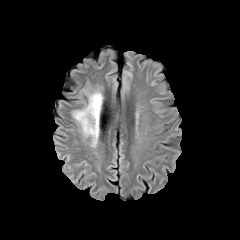
FLAIR magnetic resonance.
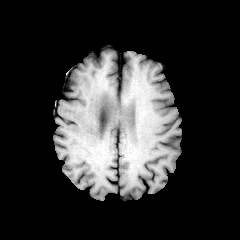
T1-weighted MR image.
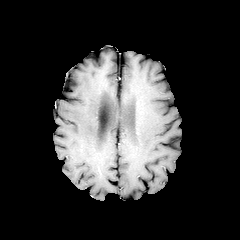
Post-contrast T1-weighted magnetic resonance.
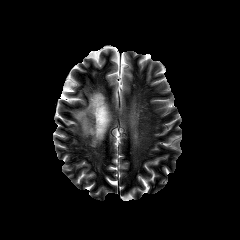
Same slice, T2-weighted MR image.
Image size 240x240; Head
<segmentation>
  <edema>x1=72 y1=84 x2=103 y2=146</edema>
</segmentation>